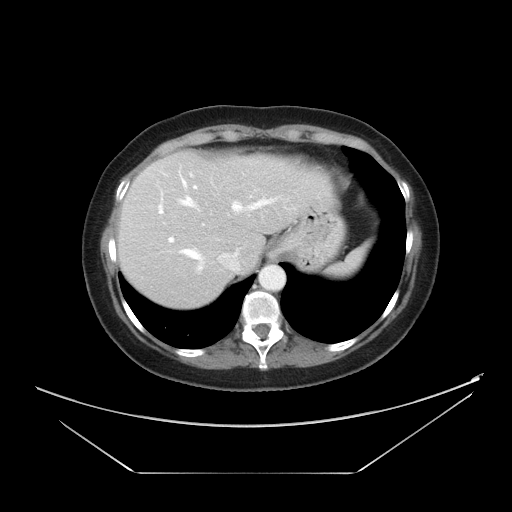 512x512 px | Abdomen | CT scan slice

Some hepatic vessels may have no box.
Hepatic vessel at (232,198,275,210), (218,249,239,270), (191,174,192,176), (179,169,179,172), (181,177,185,185), (180,196,194,205), (169,237,173,242), (180,248,203,273), (193,185,196,188), (158,190,162,213), (196,207,197,209).